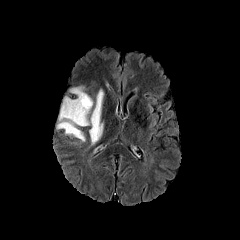
FLAIR magnetic resonance.
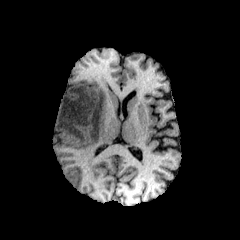
T1-weighted MR.
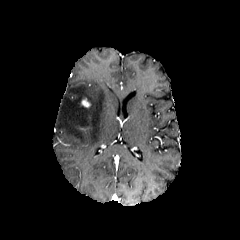
Same slice, post-contrast T1-weighted MR image.
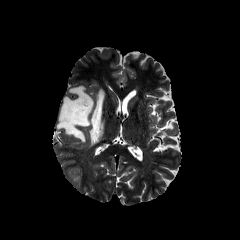
T2-weighted MR of the same slice.
Brain
enhancing_tumor:
  - 81,98,91,107
edema:
  - 57,86,103,145